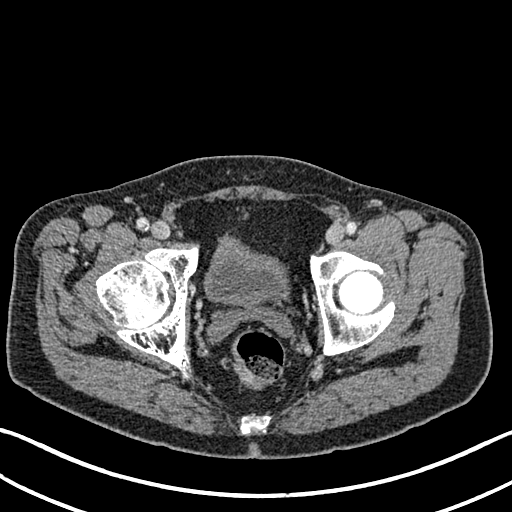
Computed tomography | Image size 512x512

Annotated regions:
* urinary bladder: left=204, top=237, right=288, bottom=306